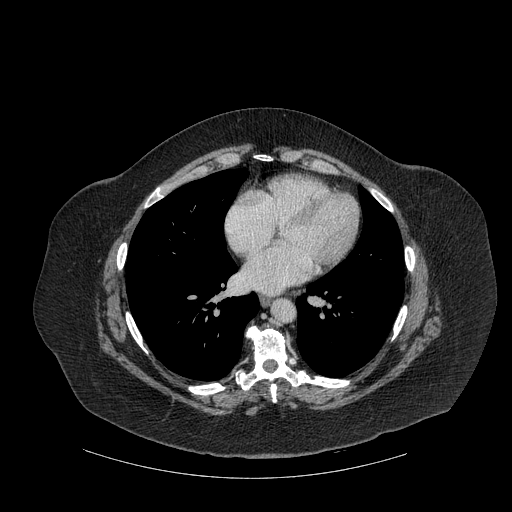

Chest. CT image. 512x512.
Segmented structures:
* bone: 405:247:414:270, 236:326:349:389, 126:312:147:352, 378:196:392:211, 145:188:162:207, 255:155:271:160, 189:383:224:395, 117:243:126:269, 392:306:406:339, 270:384:276:402
* lung: 296:188:404:377, 126:168:259:380